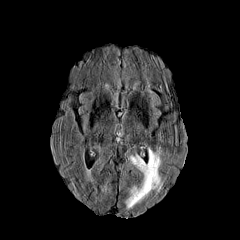
FLAIR MR.
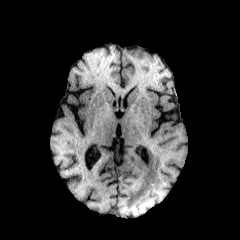
Same slice, T1-weighted MR.
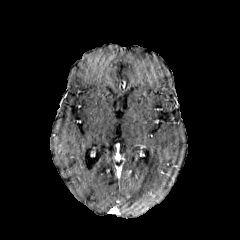
Post-contrast T1-weighted MRI.
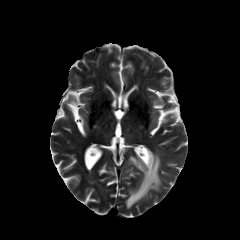
T2-weighted magnetic resonance of the same slice.
Brain
Edema: [125,148,160,209].